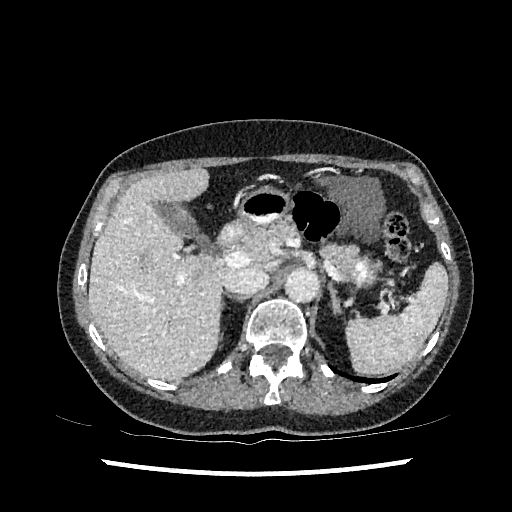

Computed tomography. Abdomen.

The focal liver lesion lies within (141, 251, 152, 270). The liver lies within (89, 167, 221, 379).